Field of view 358 mm wide, 0.70 mm slice spacing | CT slice | Liver | Image size 512x512
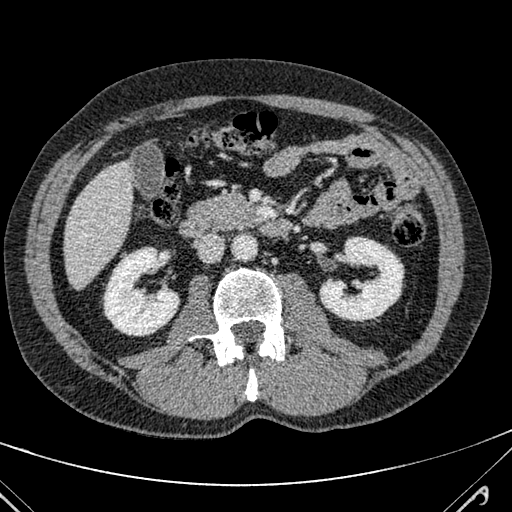
Liver — (64, 161, 132, 288).